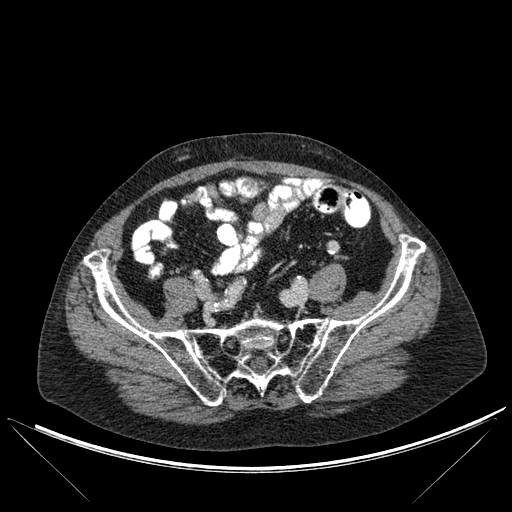
CT image, 512x512 px
bone:
  - [84, 234, 425, 405]